Abdomen. CT.

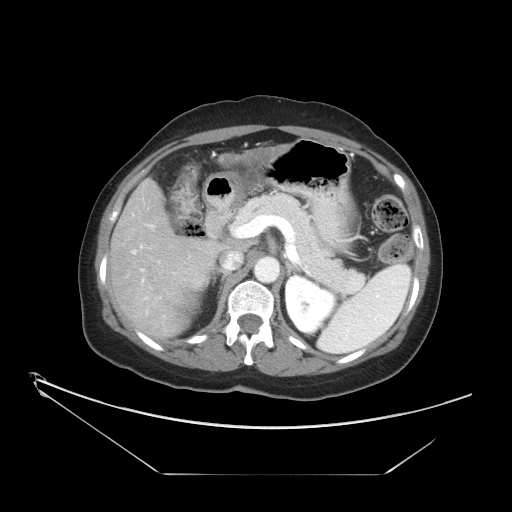 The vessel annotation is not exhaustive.
The hepatic vessel is at bbox=[132, 250, 135, 253]. The liver tumor appears at bbox=[244, 151, 270, 158].